Computed tomography 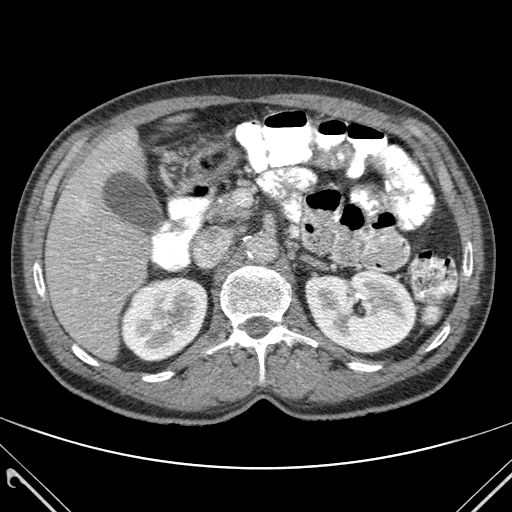
7 bone regions are bounded by <box>34,262,44,295</box>, <box>463,243,472,275</box>, <box>349,363,380,371</box>, <box>143,372,172,381</box>, <box>73,346,97,365</box>, <box>208,266,317,378</box>, <box>427,326,449,350</box>. The liver appears at <box>46,129,153,360</box>. 2 kidney regions appear at <box>123,279,206,359</box>, <box>306,271,414,351</box>.